Field of view 477 mm wide, 2.50 mm slice spacing. CT image. Slice index 54. 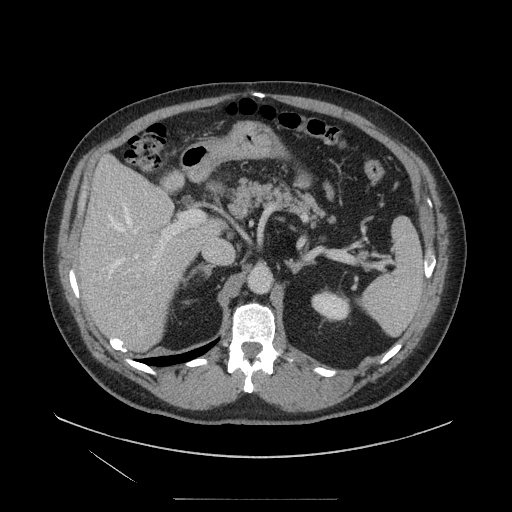

Pancreas: l=226, t=176, r=336, b=230.